Thorax; Field of view 420x420 mm; CT scan slice

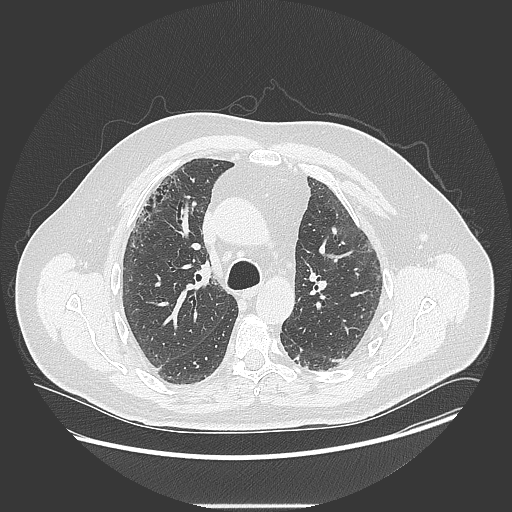
<segmentation>
  <lung_tumor>280:331:302:365, 303:359:311:368</lung_tumor>
</segmentation>